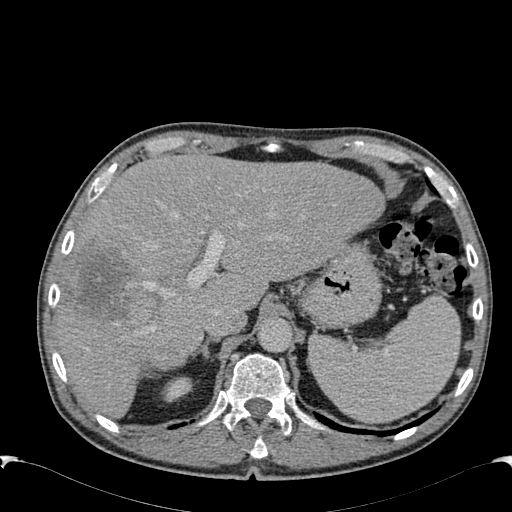

Abdomen. CT image.
<segmentation>
  <kidney>region(166, 378, 190, 401)</kidney>
  <hepatic_lesion>region(65, 240, 137, 322); region(138, 351, 147, 363)</hepatic_lesion>
  <liver>region(53, 153, 385, 417)</liver>
</segmentation>